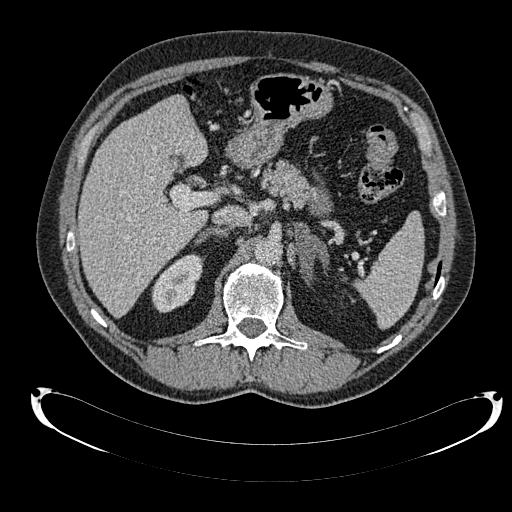
CT
kidney:
  - l=152, t=255, r=201, b=311
liver:
  - l=78, t=96, r=207, b=315